FLAIR MR.
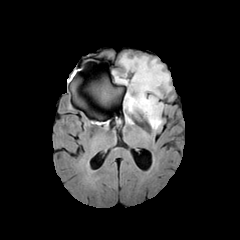
T1-weighted MR.
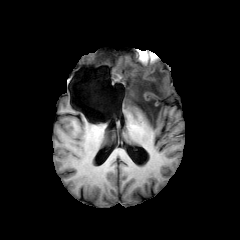
Post-contrast T1-weighted MR.
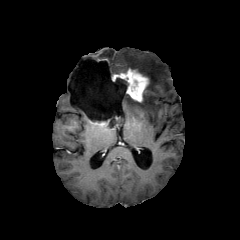
T2-weighted MRI.
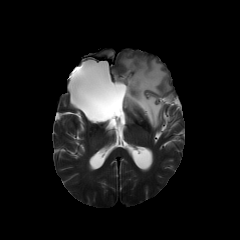
240x240 px
{
  "edema": [
    "119,54,171,129"
  ],
  "non-enhancing_tumor_core": [
    "126,78,160,119",
    "94,84,117,103",
    "114,77,127,90"
  ],
  "enhancing_tumor": [
    "114,68,148,102"
  ]
}